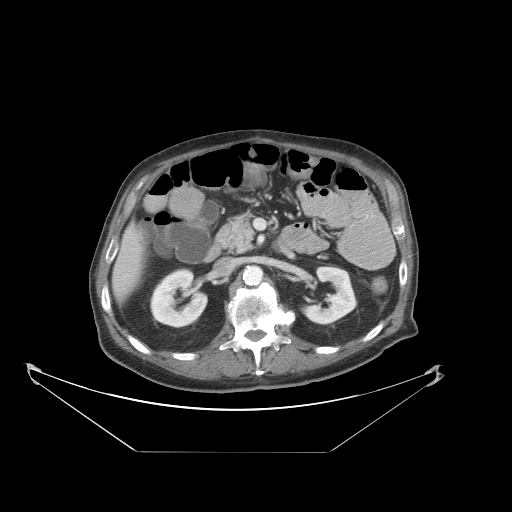

CT image; Liver
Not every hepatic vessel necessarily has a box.
Hepatic vessel: bounding box 124, 275, 130, 277.